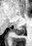

Image size 32x46 | MRI slice | Hippocampus

The posterior hippocampus appears at region(12, 28, 24, 35).